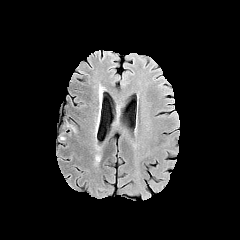
FLAIR magnetic resonance.
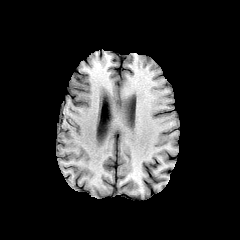
T1-weighted MR image.
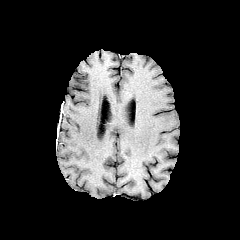
Post-contrast T1-weighted MR.
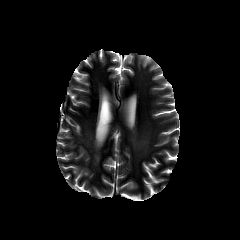
T2-weighted magnetic resonance.
Brain; Image size 240x240
The edema is bounded by left=94, top=154, right=100, bottom=164.